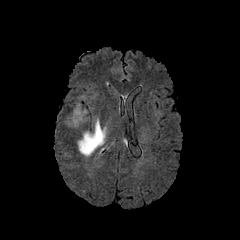
FLAIR magnetic resonance.
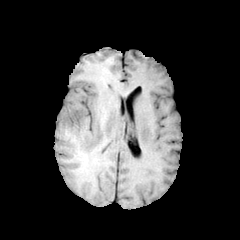
Same slice, T1-weighted MR image.
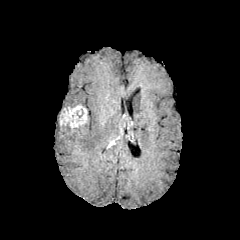
Post-contrast T1-weighted MRI.
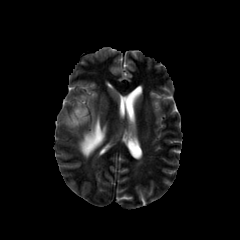
T2-weighted MR.
edema:
  - bbox(77, 116, 107, 158)
enhancing_tumor:
  - bbox(59, 106, 86, 126)
non-enhancing_tumor_core:
  - bbox(76, 109, 83, 117)